Slice 87 of 155. 240x240. Brain.
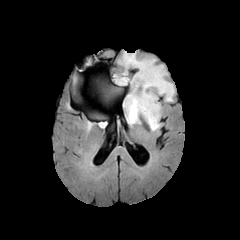
FLAIR MR.
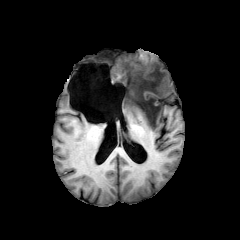
T1-weighted MR image of the same slice.
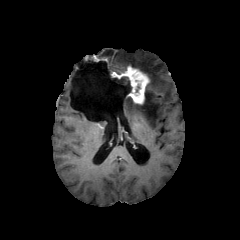
Post-contrast T1-weighted MR.
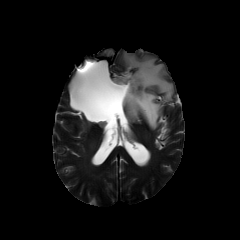
T2-weighted MRI of the same slice.
Enhancing tumor: bounding box <box>114,65,149,104</box>.
Non-enhancing tumor core: bounding box <box>116,76,134,103</box>, <box>136,76,157,117</box>.
Edema: bounding box <box>119,52,175,130</box>.